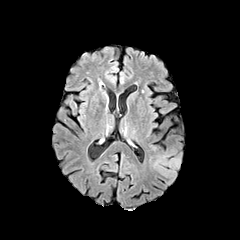
FLAIR magnetic resonance.
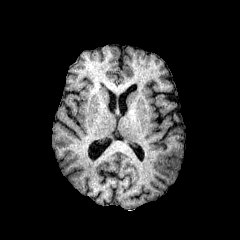
T1-weighted MR image of the same slice.
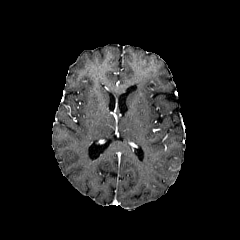
Post-contrast T1-weighted MRI of the same slice.
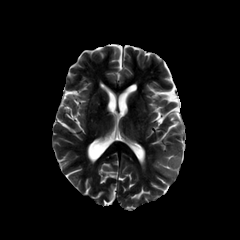
T2-weighted MR image.
Head
The edema appears at [148, 148, 182, 177].